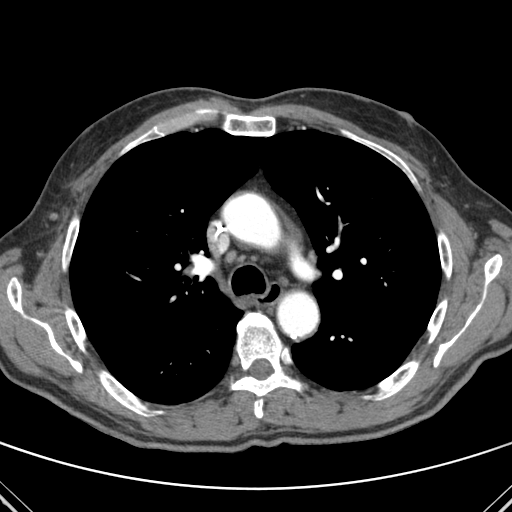 CT image, 512x512

Lung — x1=69, y1=129, x2=440, y2=404.
Bone — x1=65, y1=308, x2=85, y2=351; x1=198, y1=109, x2=216, y2=112; x1=341, y1=130, x2=409, y2=171; x1=438, y1=232, x2=452, y2=277; x1=483, y1=254, x2=502, y2=298; x1=30, y1=318, x2=82, y2=372; x1=122, y1=127, x2=158, y2=152; x1=229, y1=312, x2=301, y2=417; x1=7, y1=277, x2=26, y2=316; x1=433, y1=303, x2=481, y2=367; x1=428, y1=299, x2=447, y2=343; x1=62, y1=217, x2=78, y2=269; x1=223, y1=113, x2=275, y2=136; x1=375, y1=361, x2=418, y2=399; x1=99, y1=371, x2=147, y2=415.